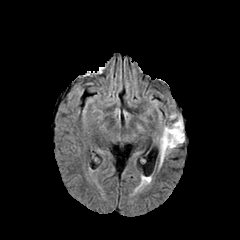
FLAIR magnetic resonance.
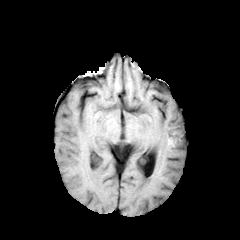
Same slice, T1-weighted MR.
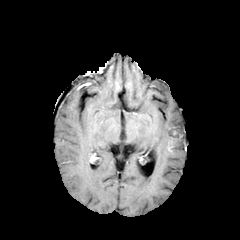
Post-contrast T1-weighted magnetic resonance of the same slice.
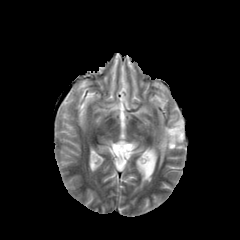
T2-weighted MRI.
Head.
Edema: 159 113 184 164.